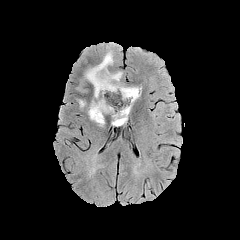
FLAIR MR image.
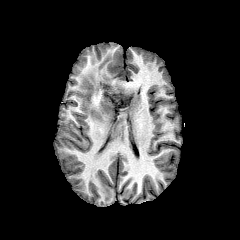
Same slice, T1-weighted MR.
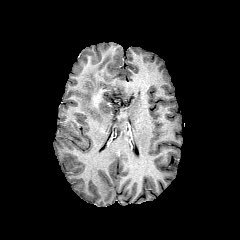
Post-contrast T1-weighted magnetic resonance of the same slice.
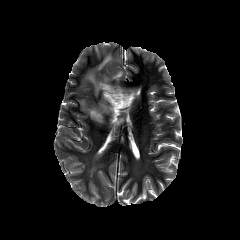
T2-weighted MR image.
{
  "edema": [
    "<box>84,53,140,128</box>"
  ],
  "non-enhancing_tumor_core": [
    "<box>110,92,132,107</box>"
  ]
}